CT. Slice index 424.
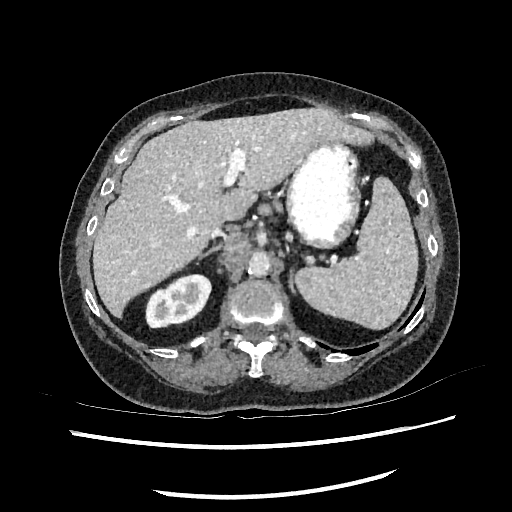 <segmentation>
  <liver>93:107:372:317</liver>
  <kidney>146:275:210:327</kidney>
</segmentation>